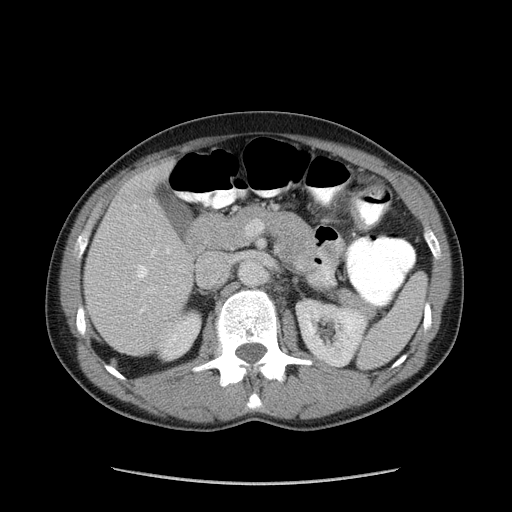 CT slice

colon_tumor:
  - <box>350,184,382,229</box>